512x512 px, CT image, Image width 345 mm, Slice 39/87

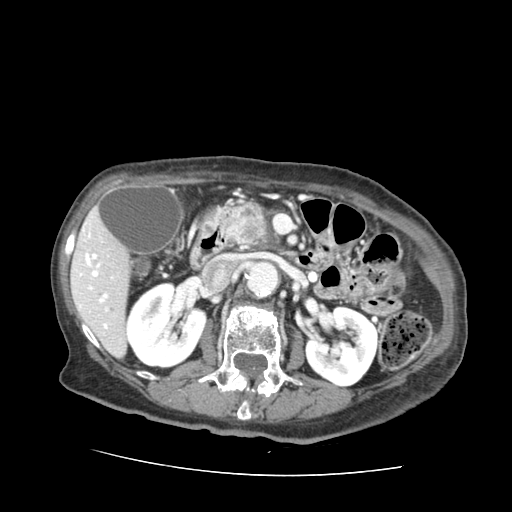 pancreas: box(212, 198, 279, 251) | pancreatic tumor: box(222, 213, 268, 245)